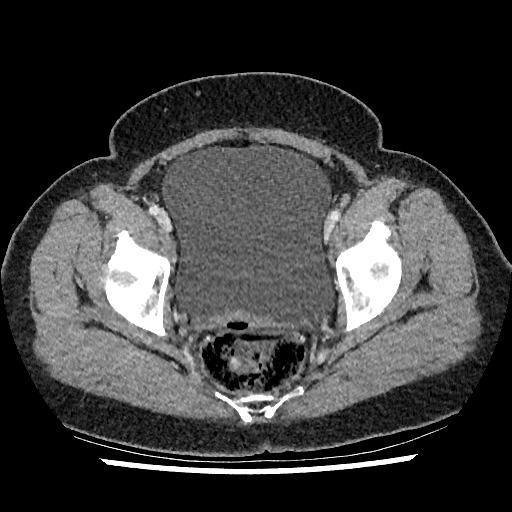 Pelvis, CT slice

The urinary bladder appears at (left=162, top=145, right=333, bottom=330).